CT scan slice.
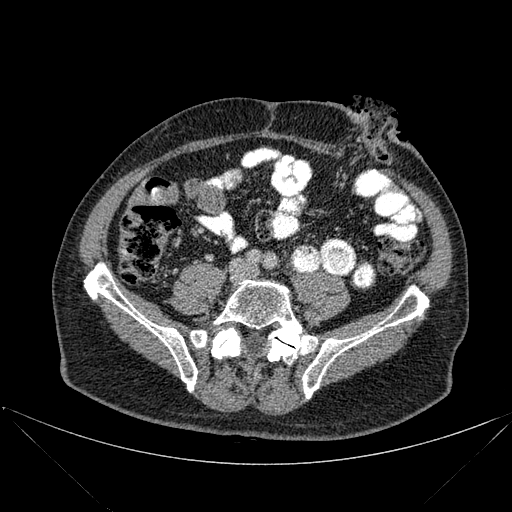
{
  "bone": [
    "l=302, t=285, r=428, b=398",
    "l=190, t=328, r=241, b=358",
    "l=214, t=280, r=317, b=363",
    "l=84, t=263, r=197, b=391"
  ]
}